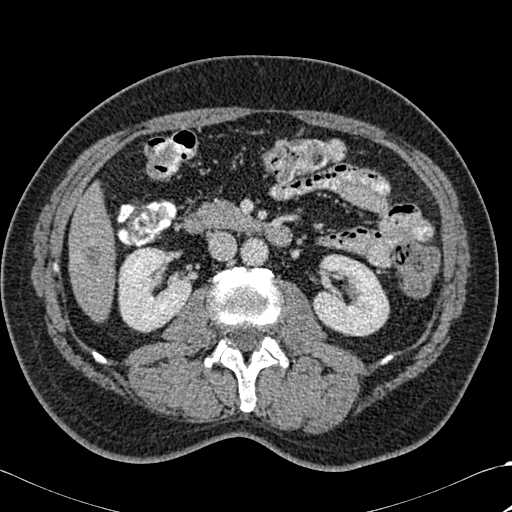

CT scan slice

<segmentation>
  <kidney>rect(119, 248, 190, 330); rect(314, 255, 388, 335)</kidney>
  <liver>rect(69, 183, 114, 320)</liver>
  <bone>rect(205, 267, 287, 411)</bone>
  <focal_liver_lesion>rect(81, 246, 102, 265)</focal_liver_lesion>
</segmentation>